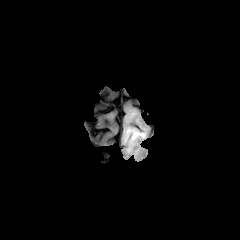
FLAIR MR image.
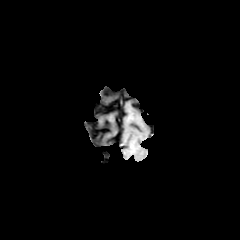
Same slice, T1-weighted MRI.
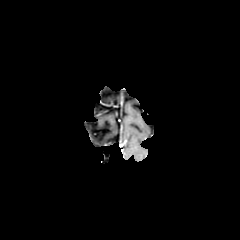
Post-contrast T1-weighted MR image.
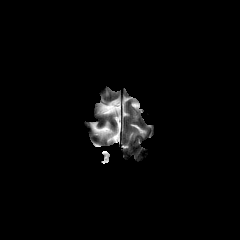
T2-weighted MR of the same slice.
The edema is located at x1=127 y1=129 x2=145 y2=141.